Field of view 328x328 mm; Slice 442/751; 512x512; CT image 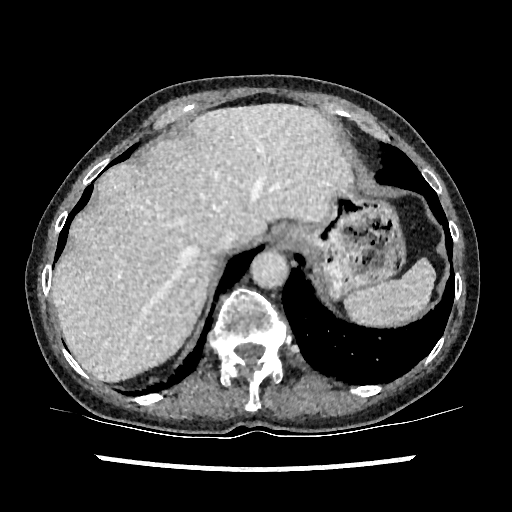

- liver: bbox=[53, 106, 349, 380]